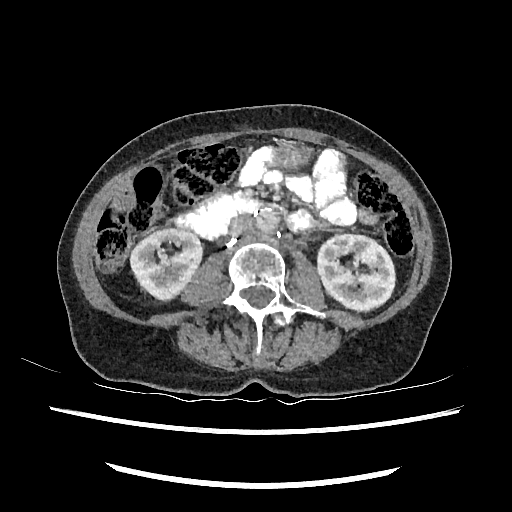

Computed tomography
Annotated regions:
- kidney: box=[318, 234, 394, 309]; box=[131, 228, 201, 298]